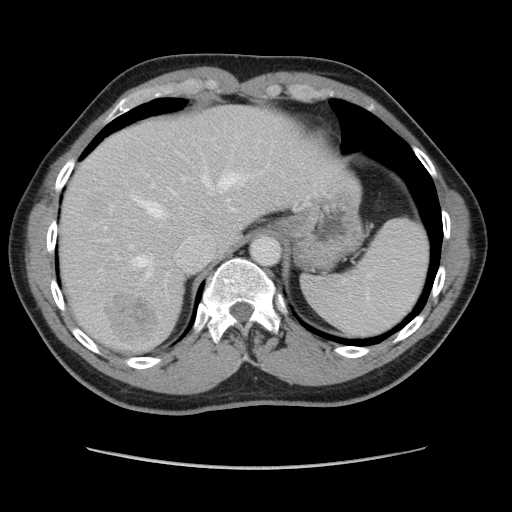
CT. Image size 512x512.
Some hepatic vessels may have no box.
Top 15 of 17 hepatic vessel regions: 231 208 235 210, 169 188 176 194, 260 172 261 174, 131 255 153 279, 110 206 113 212, 105 240 110 240, 129 245 133 249, 219 166 245 192, 132 196 165 218, 201 163 212 194, 229 156 231 160, 227 199 229 201, 105 227 106 229, 152 183 154 187, 182 176 188 180.
Liver tumor: 104 294 157 344.